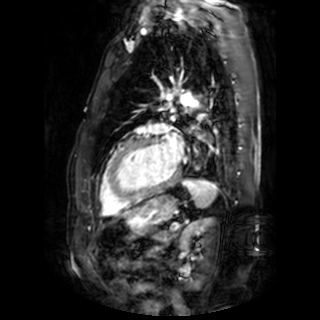
320x320, MRI
left atrium: {"x1": 165, "y1": 134, "x2": 184, "y2": 162}, {"x1": 160, "y1": 124, "x2": 171, "y2": 131}